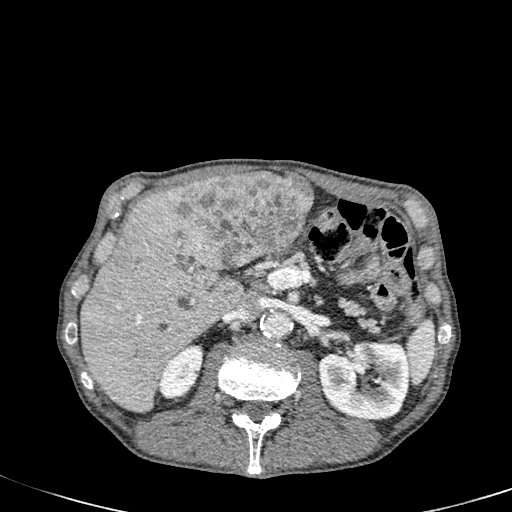 Abdomen; Computed tomography

Annotated regions:
* liver lesion: x1=177 y1=172 x2=312 y2=272
* kidney: x1=320 y1=343 x2=409 y2=418, x1=159 y1=346 x2=201 y2=397
* liver: x1=80 y1=182 x2=243 y2=410